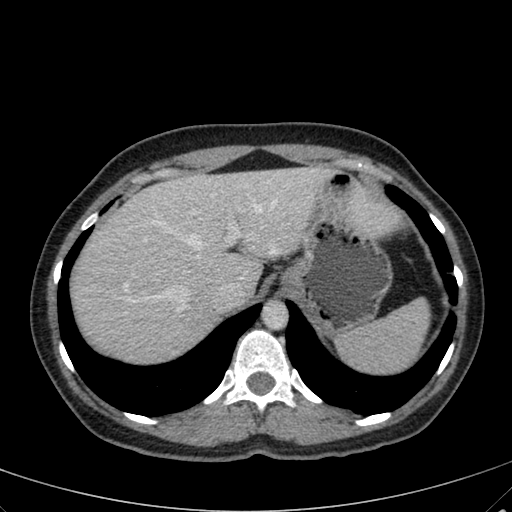

CT image; Abdomen; 512x512
The liver lies within 70, 165, 400, 363.